Head, Slice 102/155
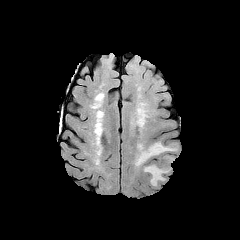
FLAIR magnetic resonance.
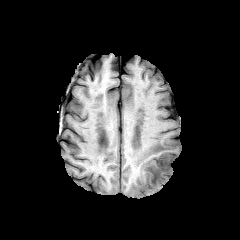
T1-weighted MR.
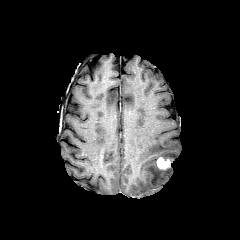
Post-contrast T1-weighted MR.
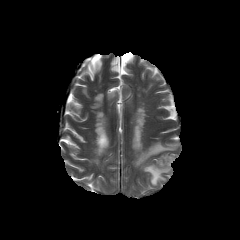
T2-weighted MR.
enhancing_tumor:
  - [156, 157, 173, 170]
edema:
  - [144, 165, 168, 185]
  - [135, 142, 176, 165]